Abdomen, Slice 34 of 50, Computed tomography

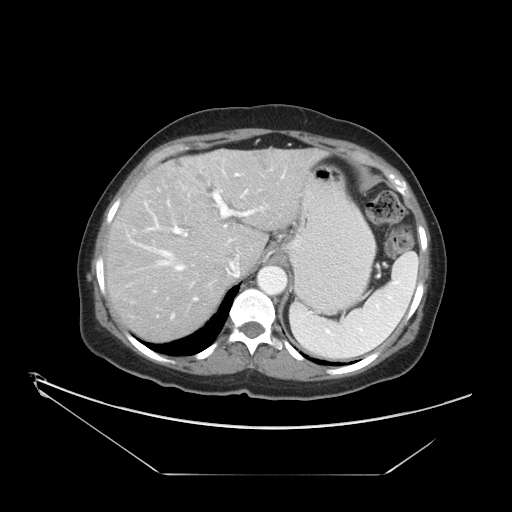
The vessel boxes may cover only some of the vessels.
Liver tumor — bbox(253, 152, 270, 166).
Hepatic vessel — bbox(171, 314, 174, 317); bbox(174, 226, 181, 232); bbox(235, 173, 238, 175); bbox(213, 193, 254, 216); bbox(176, 265, 183, 270); bbox(184, 233, 187, 235); bbox(139, 244, 172, 264); bbox(194, 298, 196, 299).